512x512, Computed tomography 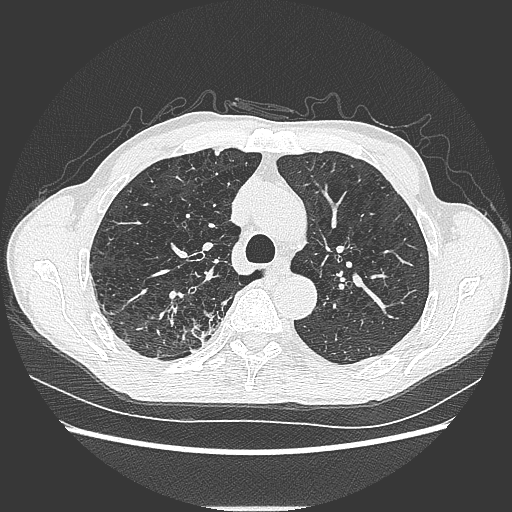
* lung tumor: 181 300 227 352